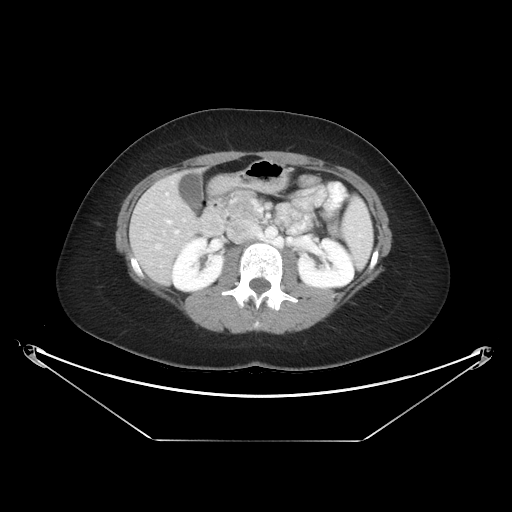 CT image
Pancreas at (x1=224, y1=192, x2=260, y2=221).